CT | Image size 512x512 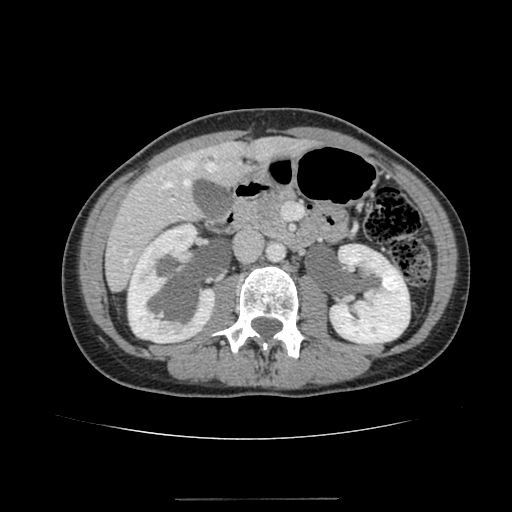

liver:
  - 105 135 314 293
kidney:
  - 128 224 214 342
  - 330 244 409 343